Hippocampus. MR image.

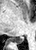
Segmented structures:
- posterior hippocampus: {"x1": 8, "y1": 37, "x2": 23, "y2": 43}